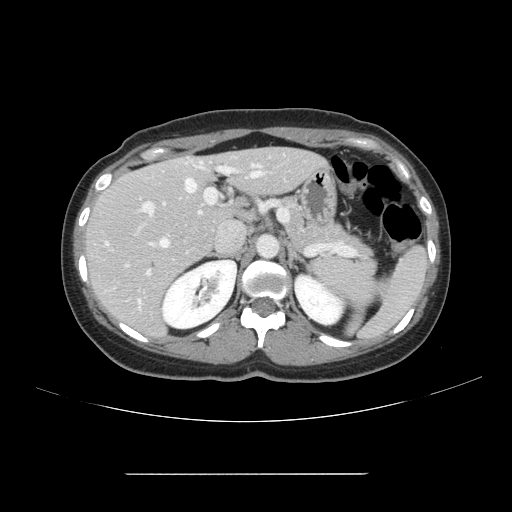
Liver. CT slice. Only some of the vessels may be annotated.
Annotated regions:
* hepatic vessel: box=[251, 164, 261, 177]; box=[150, 239, 168, 247]; box=[106, 242, 108, 244]; box=[200, 162, 202, 163]; box=[138, 299, 140, 302]; box=[141, 202, 153, 214]; box=[199, 210, 201, 213]; box=[185, 179, 195, 192]